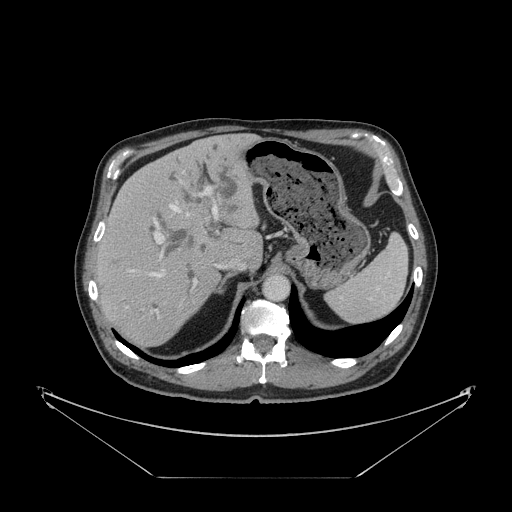

Image size 512x512 | CT
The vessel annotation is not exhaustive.
{"hepatic_vessel": ["bbox=[200, 187, 210, 195]", "bbox=[151, 309, 157, 313]", "bbox=[159, 253, 162, 257]", "bbox=[168, 202, 179, 211]", "bbox=[193, 280, 196, 285]", "bbox=[129, 270, 133, 271]", "bbox=[185, 213, 188, 216]", "bbox=[150, 270, 164, 276]", "bbox=[154, 220, 163, 243]", "bbox=[212, 204, 217, 216]"], "liver_tumor": ["bbox=[217, 202, 241, 217]"]}